CT scan slice | Image width 367 mm | Slice 625 of 677 | Liver

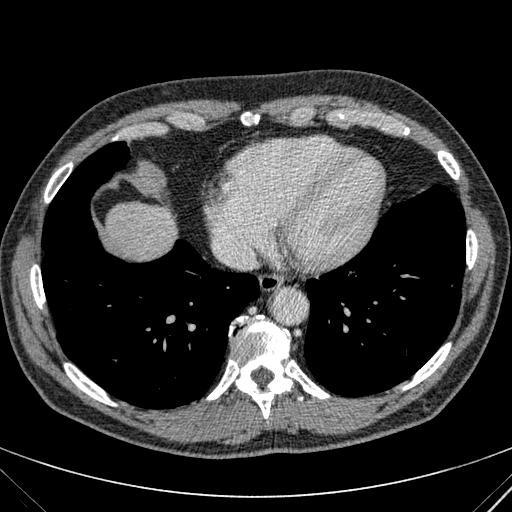

liver: region(106, 204, 175, 259)